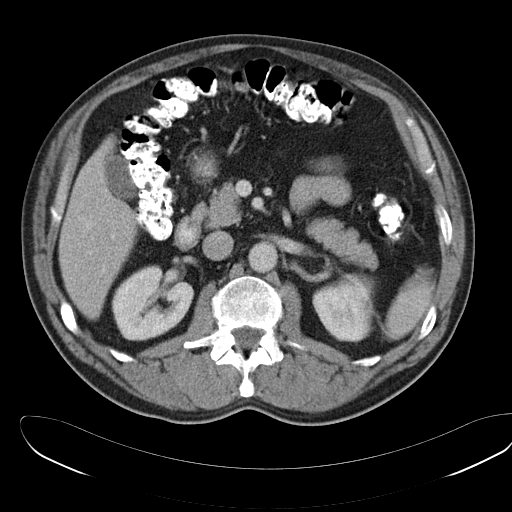 CT scan slice
spleen:
  - bbox(387, 271, 434, 334)